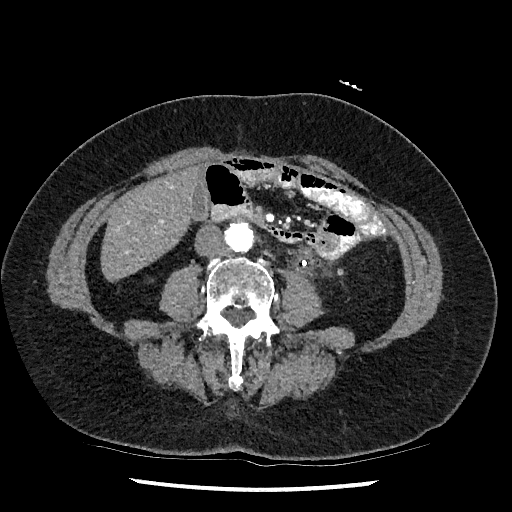
Abdomen. CT slice. liver:
  - x1=101 y1=166 x2=199 y2=279